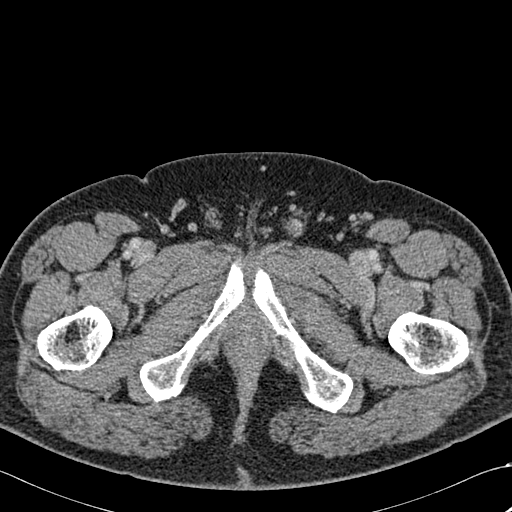 CT
{
  "bone": [
    "bbox=[140, 264, 244, 401]",
    "bbox=[388, 312, 469, 374]",
    "bbox=[37, 305, 112, 370]",
    "bbox=[253, 269, 352, 412]"
  ]
}